512x512 px; CT slice
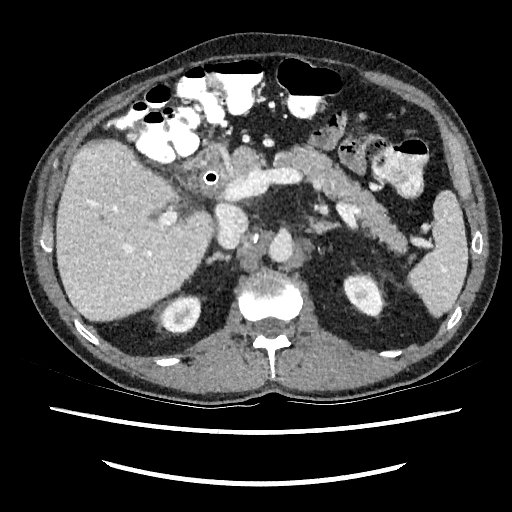
Kidney at {"x1": 345, "y1": 277, "x2": 381, "y2": 314}, {"x1": 163, "y1": 298, "x2": 199, "y2": 331}.
Liver at {"x1": 56, "y1": 140, "x2": 213, "y2": 320}.